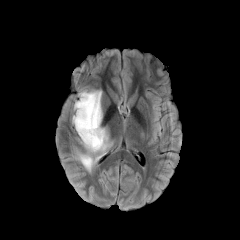
FLAIR MR.
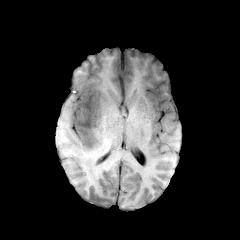
T1-weighted MR image of the same slice.
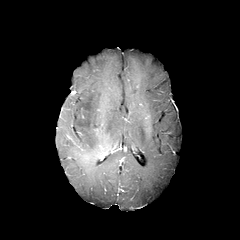
Same slice, post-contrast T1-weighted magnetic resonance.
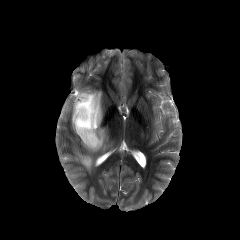
T2-weighted MR.
Brain
The edema appears at x1=72 y1=87 x2=108 y2=171.